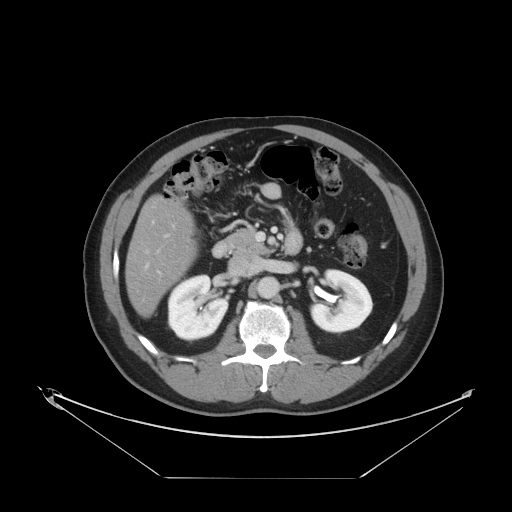
Computed tomography.
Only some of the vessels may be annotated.
<segmentation>
  <hepatic_vessel>region(165, 234, 167, 236); region(152, 221, 153, 222); region(145, 264, 148, 268); region(157, 271, 159, 272)</hepatic_vessel>
</segmentation>